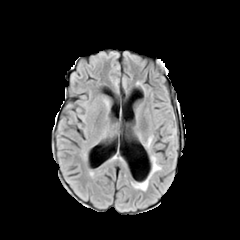
FLAIR magnetic resonance.
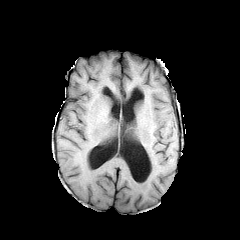
Same slice, T1-weighted MR.
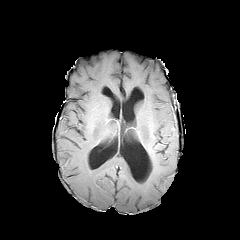
Same slice, post-contrast T1-weighted magnetic resonance.
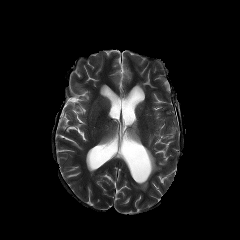
Same slice, T2-weighted magnetic resonance.
Head
The edema is located at [x1=132, y1=136, x2=161, y2=190].